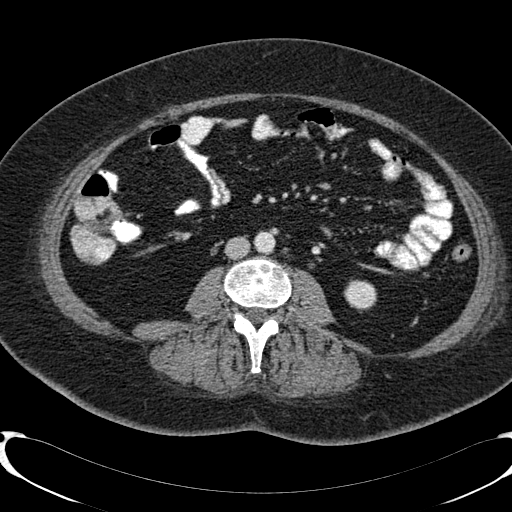
CT slice
Segmented structures:
• kidney: x1=345, y1=282, x2=375, y2=307